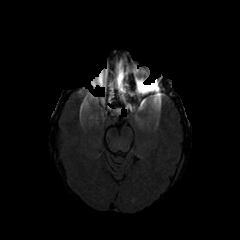
FLAIR magnetic resonance.
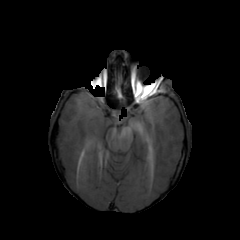
T1-weighted MRI of the same slice.
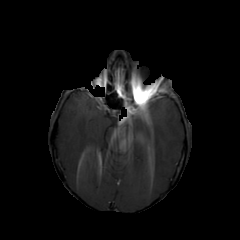
Post-contrast T1-weighted MR image.
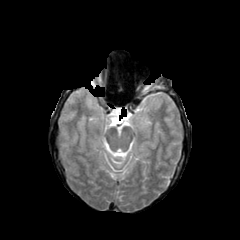
T2-weighted magnetic resonance.
{
  "edema": [
    "[x1=148, y1=94, x2=163, y2=112]"
  ],
  "enhancing_tumor": [
    "[x1=146, y1=89, x2=163, y2=103]",
    "[x1=134, y1=102, x2=147, y2=121]"
  ]
}